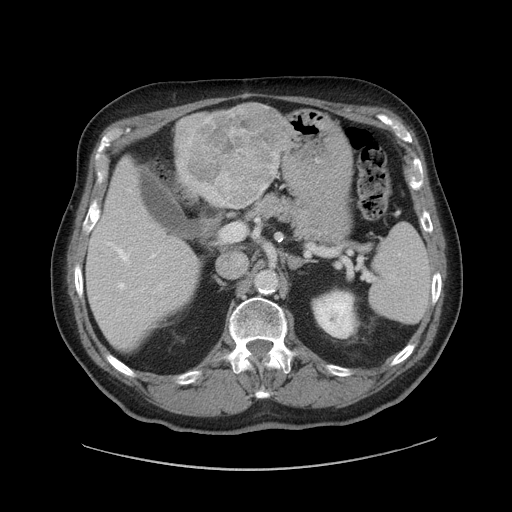
CT scan slice, Image size 512x512, Abdomen
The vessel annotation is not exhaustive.
5 hepatic vessel regions appear at (119,283,123,287), (109,242,112,245), (152,253,155,256), (128,189,130,190), (117,248,129,260). The liver tumor is bounded by (187,105,292,205).